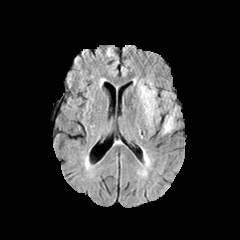
FLAIR MR.
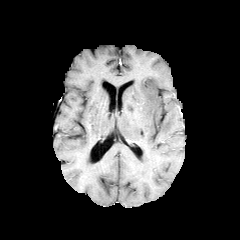
T1-weighted MR image.
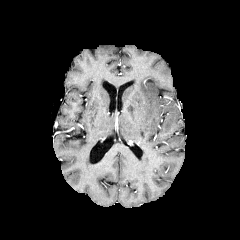
Same slice, post-contrast T1-weighted MRI.
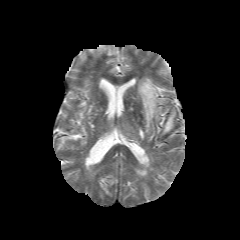
Same slice, T2-weighted MRI.
Brain
edema:
  - [x1=162, y1=106, x2=176, y2=133]
  - [x1=138, y1=80, x2=156, y2=127]